FLAIR magnetic resonance.
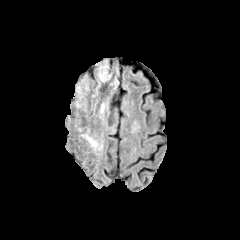
T1-weighted MRI.
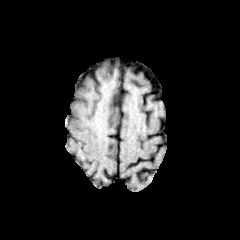
Post-contrast T1-weighted MR image.
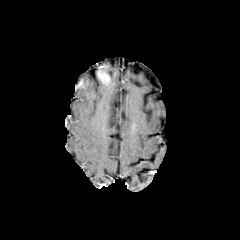
T2-weighted MRI.
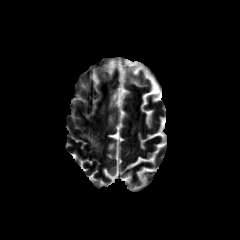
Head
Edema: x1=81 y1=133 x2=101 y2=150.